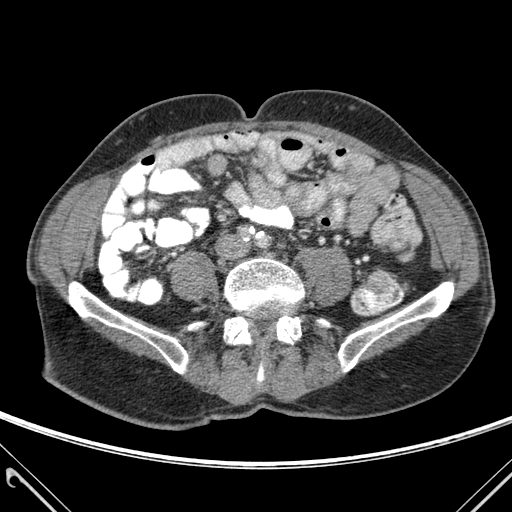

Computed tomography

{"bone": [{"x1": 225, "y1": 259, "x2": 303, "y2": 343}, {"x1": 338, "y1": 282, "x2": 453, "y2": 371}, {"x1": 69, "y1": 282, "x2": 187, "y2": 373}, {"x1": 257, "y1": 364, "x2": 263, "y2": 380}, {"x1": 224, "y1": 317, "x2": 250, "y2": 344}]}